CT, Slice 402 of 836
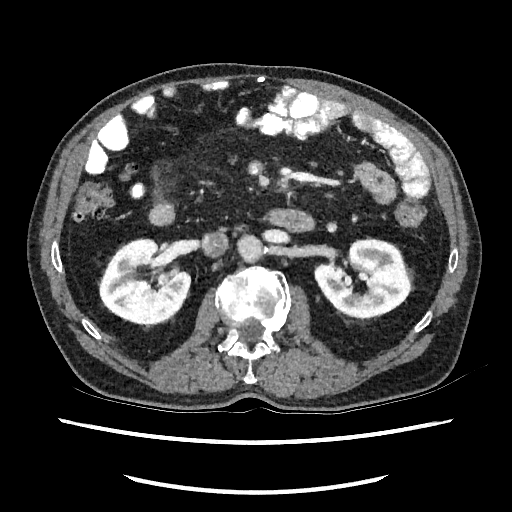 Kidney at 314:238:411:319, 99:238:190:326.